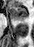

Magnetic resonance. 34x47. Annotated regions:
- anterior hippocampus: {"x1": 9, "y1": 6, "x2": 27, "y2": 20}